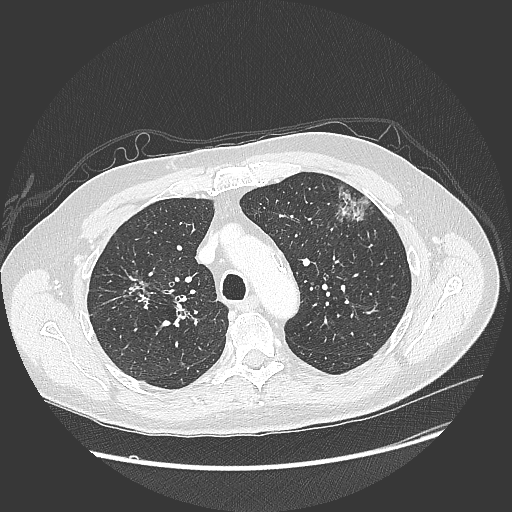

CT. Image size 512x512. Chest. Lung tumor — bbox=[123, 269, 162, 310].